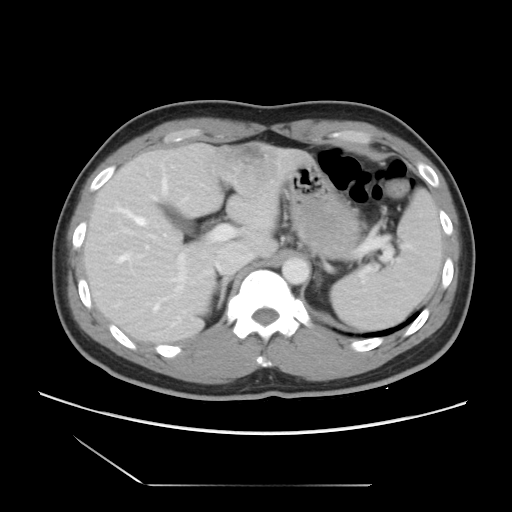 CT. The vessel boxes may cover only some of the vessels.
5 hepatic vessel regions are located at (x1=211, y1=225, x2=235, y2=240), (x1=155, y1=305, x2=157, y2=308), (x1=121, y1=210, x2=144, y2=224), (x1=180, y1=255, x2=183, y2=260), (x1=120, y1=255, x2=127, y2=260). The liver tumor lies within (x1=213, y1=144, x2=278, y2=184).